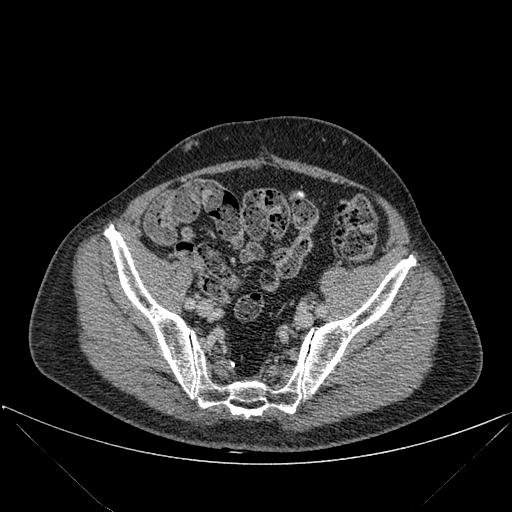 CT. 512x512 px. <segmentation>
  <bone>104:225:415:417</bone>
</segmentation>